Image size 240x240.
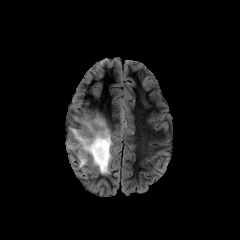
FLAIR MR image.
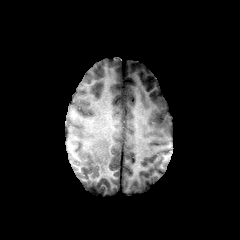
T1-weighted MR.
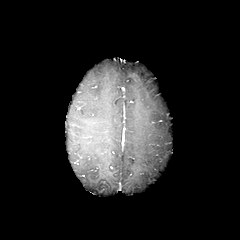
Same slice, post-contrast T1-weighted MR image.
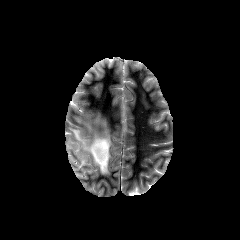
T2-weighted MR image.
{"edema": ["x1=72 y1=123 x2=113 y2=175"]}